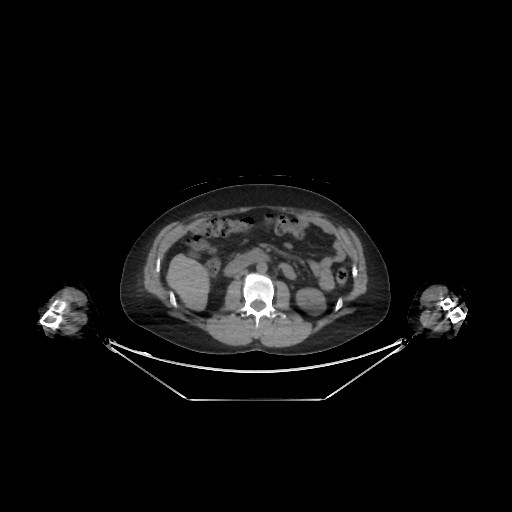 Abdomen. CT scan slice. The liver is located at left=166, top=254, right=212, bottom=310. The kidney appears at left=296, top=287, right=325, bottom=313.